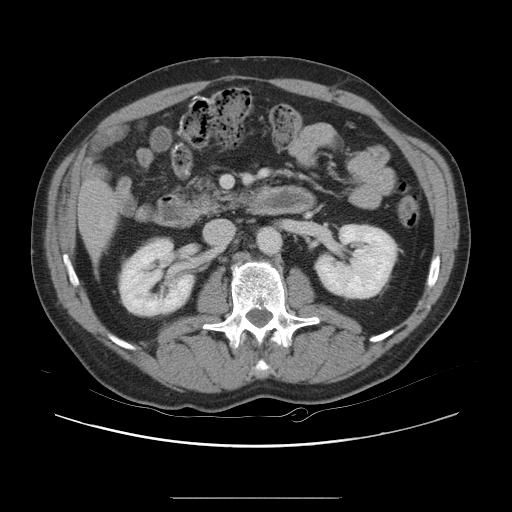

Computed tomography. 512x512 px.

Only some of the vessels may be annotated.
The hepatic vessel lies within <box>100,221,102,226</box>.